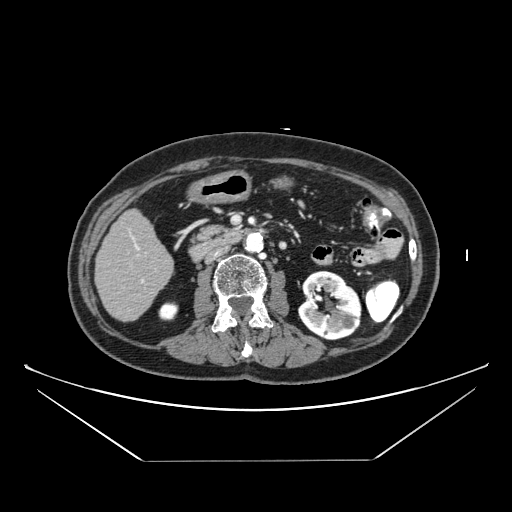 CT
pancreas:
  - [x1=191, y1=224, x2=227, y2=241]